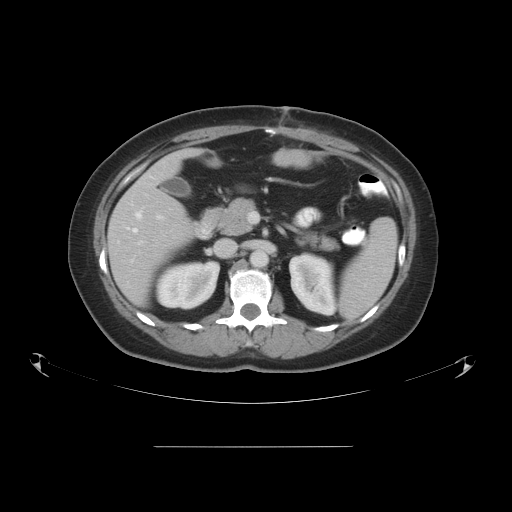
Liver; 512x512 px; Computed tomography
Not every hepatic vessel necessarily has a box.
{
  "hepatic_vessel": [
    "118, 241, 119, 242",
    "131, 259, 133, 262",
    "139, 182, 143, 183",
    "129, 201, 132, 204",
    "127, 227, 129, 228",
    "135, 209, 142, 218",
    "138, 240, 143, 244",
    "148, 173, 153, 177",
    "127, 281, 128, 284",
    "132, 228, 137, 232",
    "157, 215, 163, 218"
  ]
}